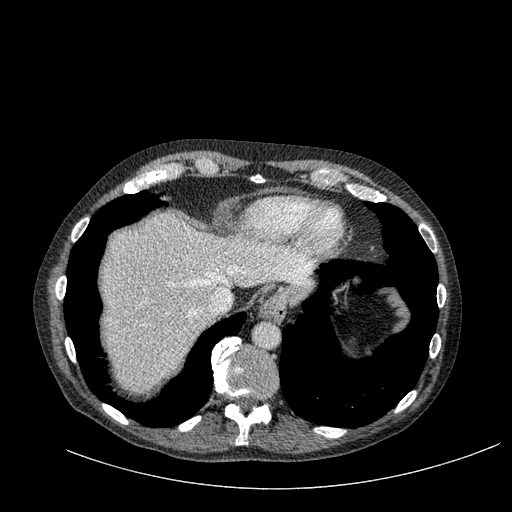 512x512 px | Computed tomography
The liver is located at rect(102, 213, 316, 392).